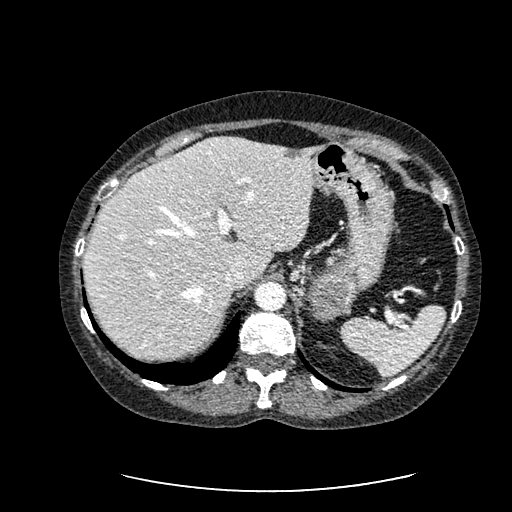 CT scan slice
Segmented structures:
* liver: 83, 136, 320, 357
* hepatic lesion: 283, 149, 304, 158